Slice 81 of 155 | Field of view 240x240 mm
FLAIR magnetic resonance.
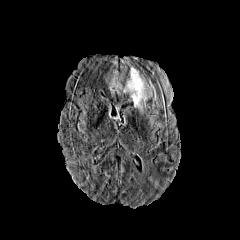
T1-weighted MR image.
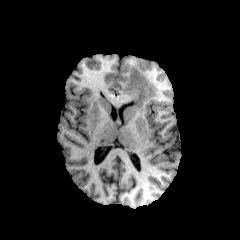
Post-contrast T1-weighted MR image.
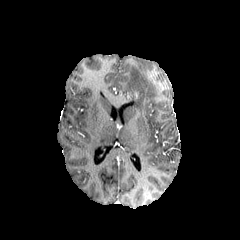
T2-weighted magnetic resonance.
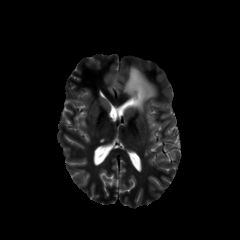
Edema: <box>124,68,155,111</box>.